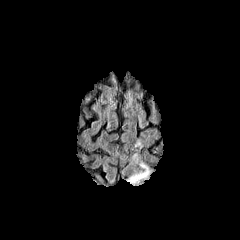
FLAIR magnetic resonance.
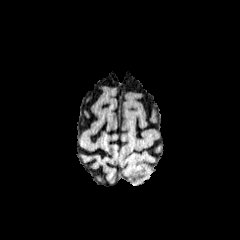
T1-weighted magnetic resonance of the same slice.
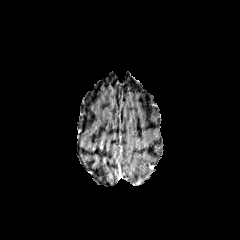
Post-contrast T1-weighted magnetic resonance.
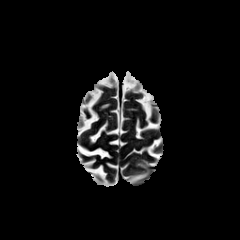
T2-weighted MRI.
edema: [x1=125, y1=161, x2=151, y2=183]